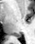

MR image | 35x44 px | Hippocampus
Posterior hippocampus: box=[16, 34, 21, 37].